Brain
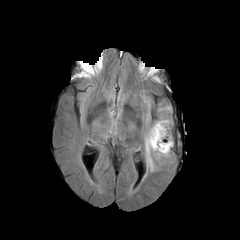
FLAIR MR image.
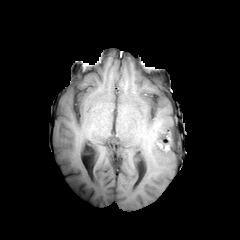
Same slice, T1-weighted MRI.
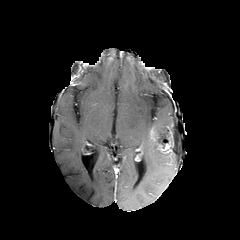
Post-contrast T1-weighted MR image.
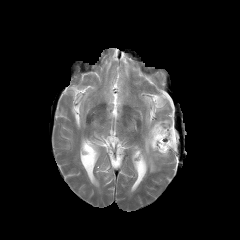
T2-weighted MR.
Enhancing tumor: bounding box {"x1": 158, "y1": 137, "x2": 173, "y2": 154}.
Edema: bounding box {"x1": 106, "y1": 86, "x2": 124, "y2": 105}, {"x1": 158, "y1": 102, "x2": 168, "y2": 112}, {"x1": 106, "y1": 106, "x2": 119, "y2": 137}, {"x1": 138, "y1": 98, "x2": 172, "y2": 172}.